Abdomen. Slice index 41. CT slice. 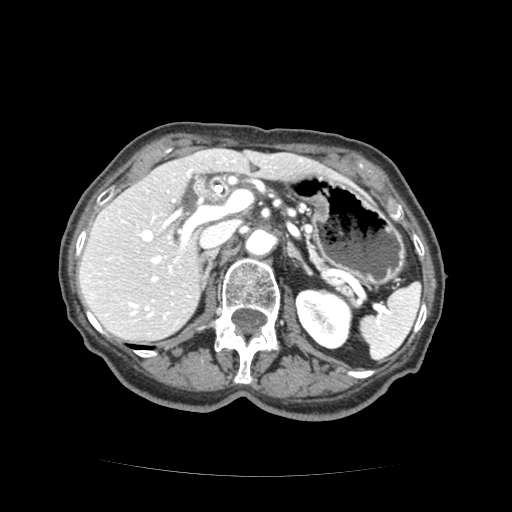 Annotated regions:
- pancreas: (309, 242, 351, 298)